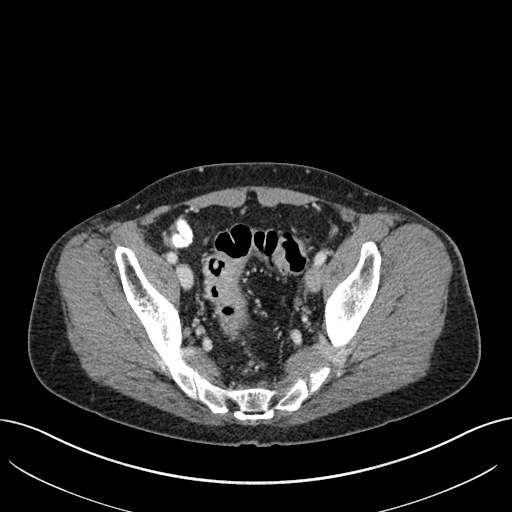

Image size 512x512, CT
The colon tumor is located at 204:252:246:311.